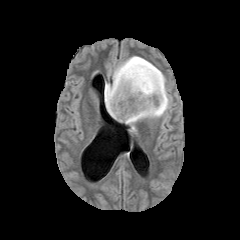
FLAIR magnetic resonance.
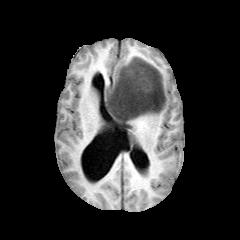
T1-weighted MR image.
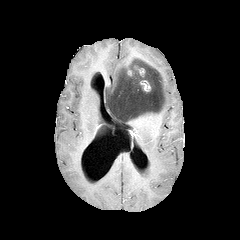
Post-contrast T1-weighted magnetic resonance of the same slice.
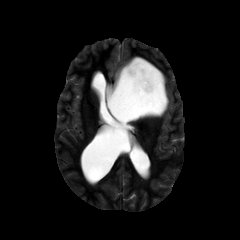
T2-weighted MR image of the same slice.
Findings:
* edema: bbox(104, 54, 171, 132)
* non-enhancing tumor core: bbox(105, 58, 166, 123)
* enhancing tumor: bbox(139, 80, 151, 91)